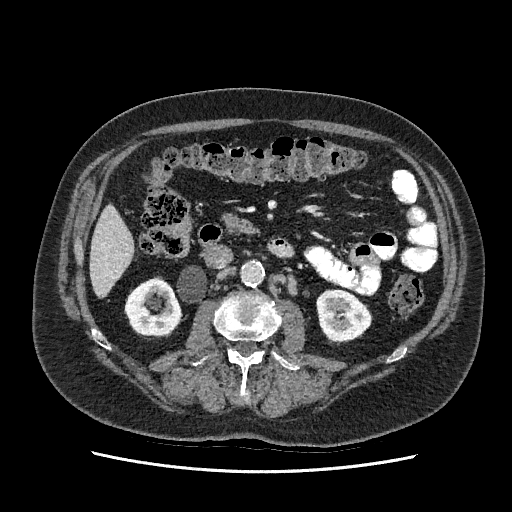 Liver. CT scan slice.

Kidney: 317, 290, 370, 340; 125, 279, 180, 334.
Liver: 91, 205, 133, 296.